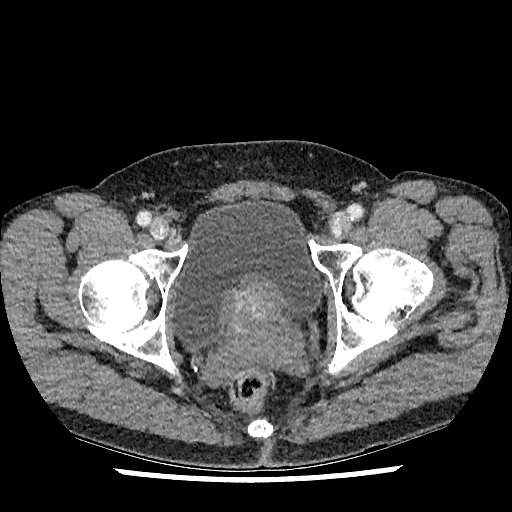

Lower abdomen | CT image
Urinary bladder = [x1=173, y1=199, x2=323, y2=347].